Abdomen; CT slice 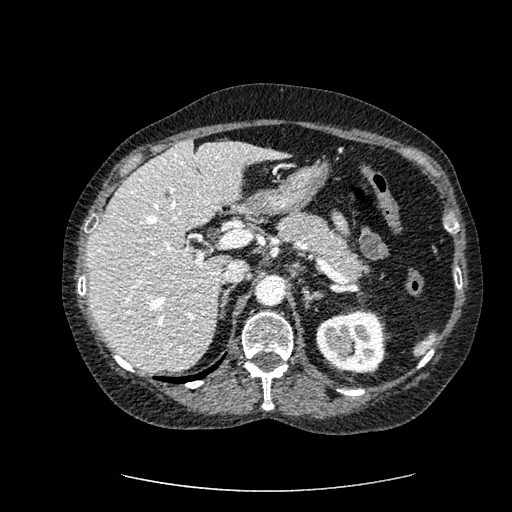 The focal liver lesion appears at (x1=164, y1=190, x2=171, y2=199). The kidney is bounded by (x1=317, y1=311, x2=383, y2=372). The liver is located at (x1=88, y1=139, x2=295, y2=372).